Prostate.
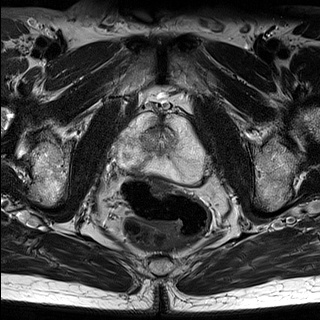
T2-weighted MRI.
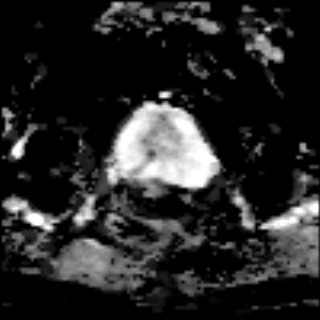
ADC MR image.
The prostate transition zone is located at x1=140, y1=116, x2=176, y2=153. The prostate peripheral zone is at x1=115, y1=113, x2=208, y2=184.